Slice 19 of 165. 512x512. Computed tomography.

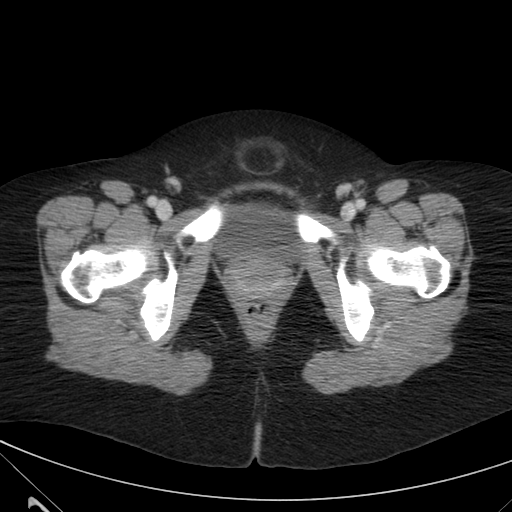 Annotated regions:
- urinary bladder: [x1=208, y1=201, x2=306, y2=268]